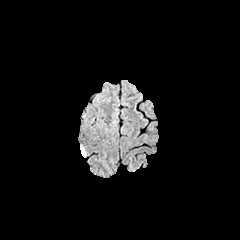
FLAIR MR image.
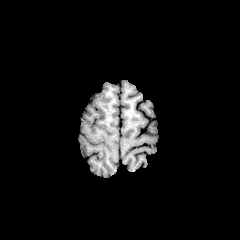
T1-weighted MRI.
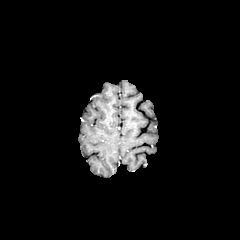
Post-contrast T1-weighted MR.
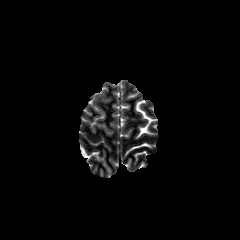
T2-weighted MR.
Brain
{
  "edema": [
    "(x1=80, y1=145, x2=87, y2=157)"
  ]
}